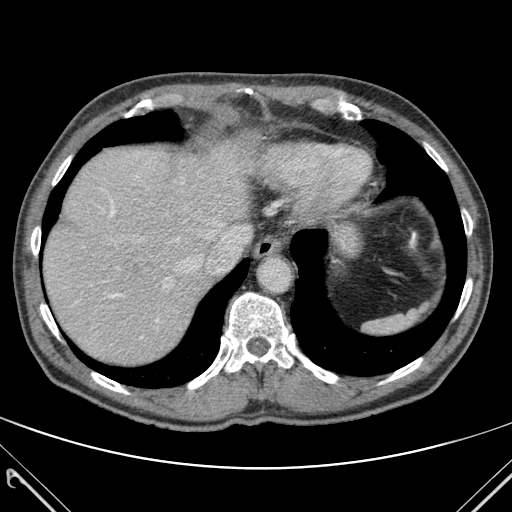

Liver | Image size 512x512 | CT
Liver: <bbox>44, 134, 258, 365</bbox>.
Lung: <bbox>290, 120, 466, 375</bbox>, <bbox>42, 111, 182, 238</bbox>, <bbox>75, 258, 249, 387</bbox>.
Bone: <bbox>52, 157, 70, 185</bbox>, <bbox>40, 303, 59, 339</bbox>, <bbox>462, 210, 472, 234</bbox>, <bbox>91, 373, 128, 393</bbox>, <bbox>456, 279, 471, 316</bbox>, <bbox>385, 358, 422, 381</bbox>, <bbox>188, 293, 337, 388</bbox>, <bbox>31, 227, 40, 255</bbox>, <bbox>425, 144, 447, 170</bbox>.